Brain | Field of view 240 mm wide, 1.00 mm slice spacing | Slice 90 of 155 | 240x240 px
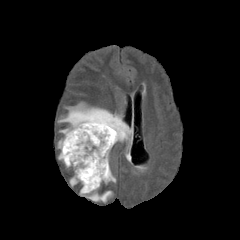
FLAIR MRI.
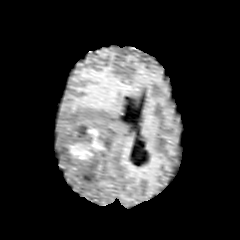
Same slice, T1-weighted MR image.
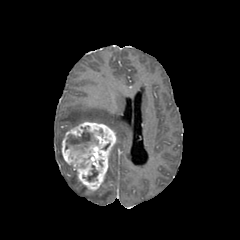
Same slice, post-contrast T1-weighted MR.
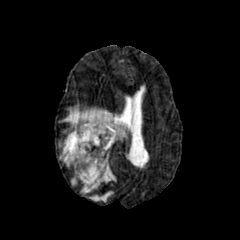
T2-weighted magnetic resonance.
Edema: <bbox>70, 175, 78, 186</bbox>, <bbox>88, 191, 112, 202</bbox>, <bbox>80, 185, 86, 196</bbox>, <bbox>58, 103, 132, 141</bbox>, <bbox>104, 167, 115, 183</bbox>.
Enhancing tumor: <bbox>60, 120, 117, 193</bbox>.
Non-enhancing tumor core: <bbox>67, 132, 90, 144</bbox>, <bbox>88, 170, 97, 180</bbox>.